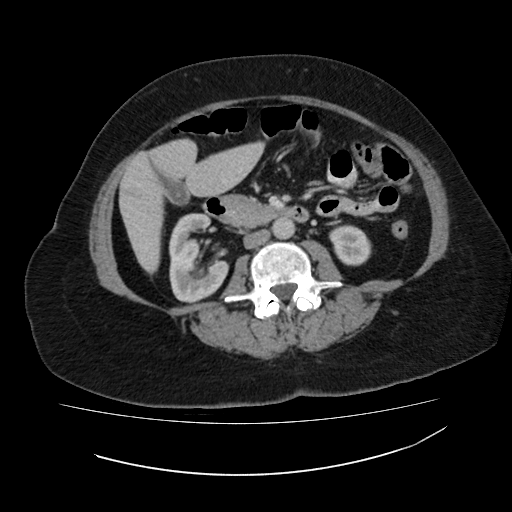
CT image | Liver

<segmentation>
  <kidney><box>169,214,228,302</box>, <box>329,226,370,265</box></kidney>
  <liver><box>120,140,263,270</box></liver>
  <liver_lesion><box>120,186,148,204</box></liver_lesion>
</segmentation>